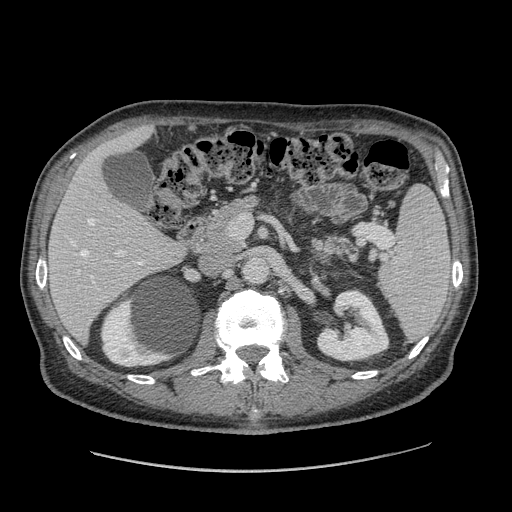 CT slice | Abdomen
2 pancreas regions appear at bbox=[311, 237, 358, 260]; bbox=[204, 197, 256, 254].